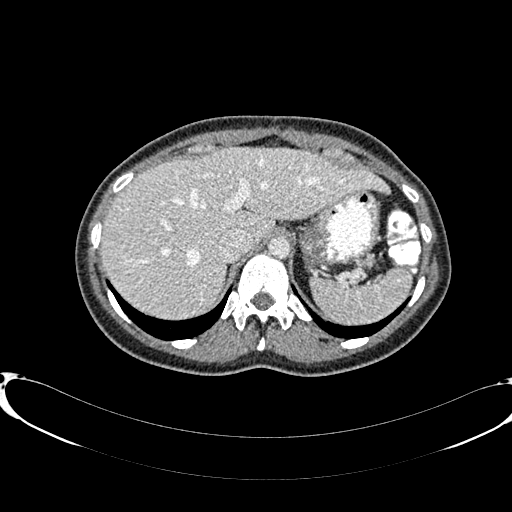

CT. The liver appears at region(102, 148, 389, 317).